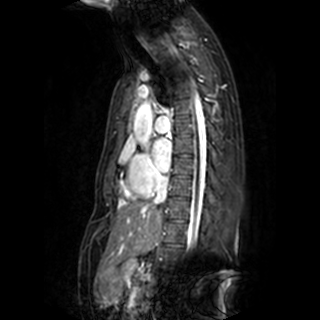

320x320, MRI slice
Segmented structures:
• left atrium: x1=152 y1=138 x2=171 y2=172